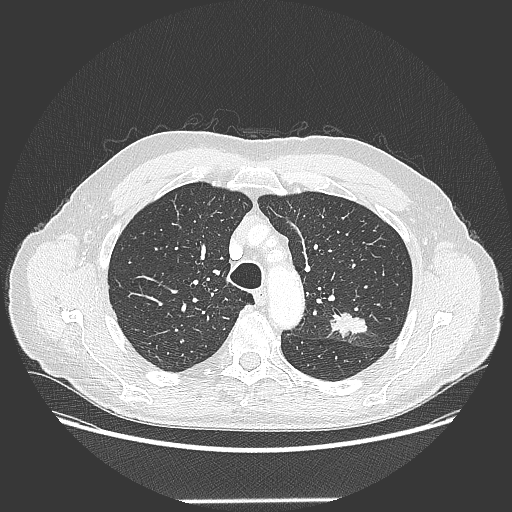
Computed tomography

Segmented structures:
* lung tumor: (left=329, top=312, right=368, bottom=338)